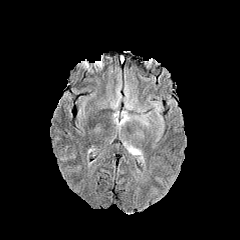
FLAIR MR image.
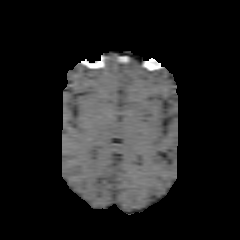
T1-weighted magnetic resonance.
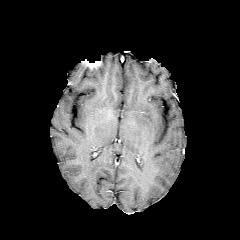
Post-contrast T1-weighted MRI.
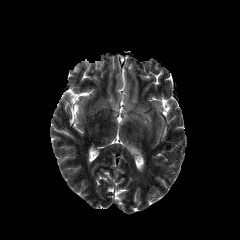
T2-weighted MR image.
Head
3 edema regions are located at (150,101,163,117), (123,141,144,161), (108,73,151,131).